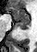

MRI slice.
anterior_hippocampus:
  - l=6, t=7, r=29, b=21
posterior_hippocampus:
  - l=15, t=22, r=29, b=29